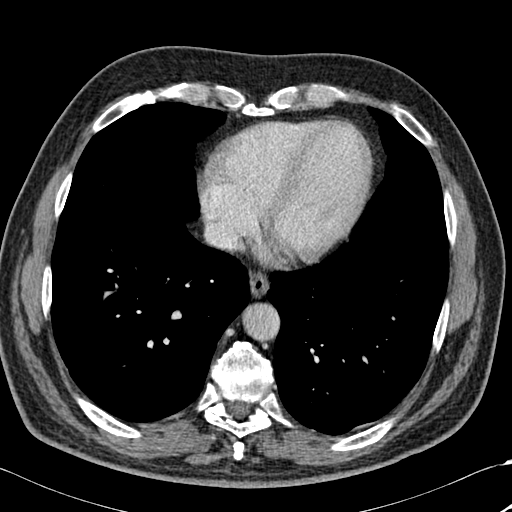
CT, Chest
12 bone regions are located at 78 399 139 437, 393 107 430 144, 55 175 71 215, 229 89 243 106, 433 303 448 348, 93 83 189 130, 42 268 51 312, 444 193 456 241, 242 87 294 115, 199 341 290 437, 332 420 391 450, 233 442 243 459. 2 lung regions are located at 266 107 448 435, 51 101 250 422.